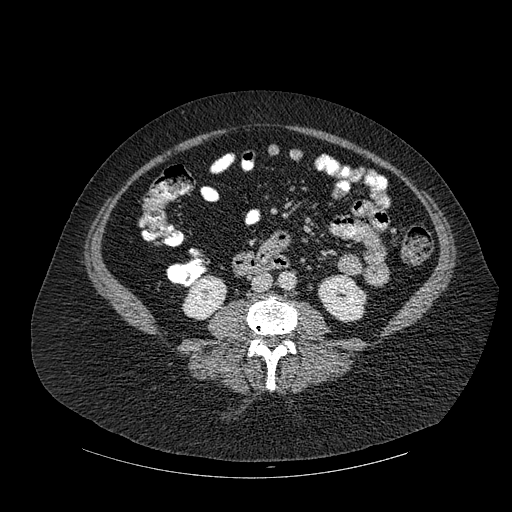

Computed tomography. Abdomen.
kidney:
  - region(319, 275, 365, 320)
  - region(183, 276, 226, 319)
bone:
  - region(246, 297, 296, 390)